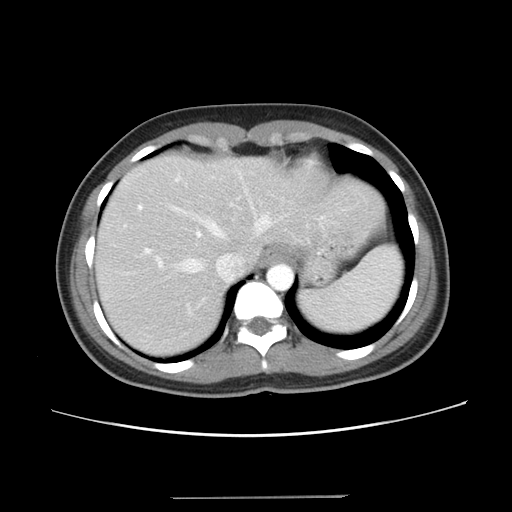
Abdomen, CT slice

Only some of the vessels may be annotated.
hepatic_vessel:
  - [x1=139, y1=206, x2=142, y2=209]
  - [x1=255, y1=216, x2=272, y2=232]
  - [x1=207, y1=222, x2=223, y2=236]
  - [x1=231, y1=204, x2=233, y2=205]
  - [x1=197, y1=232, x2=200, y2=236]
  - [x1=146, y1=249, x2=150, y2=253]
  - [x1=157, y1=258, x2=163, y2=267]
  - [x1=184, y1=260, x2=201, y2=271]
  - [x1=177, y1=178, x2=180, y2=181]